Slice index 44, CT, 512x512 px
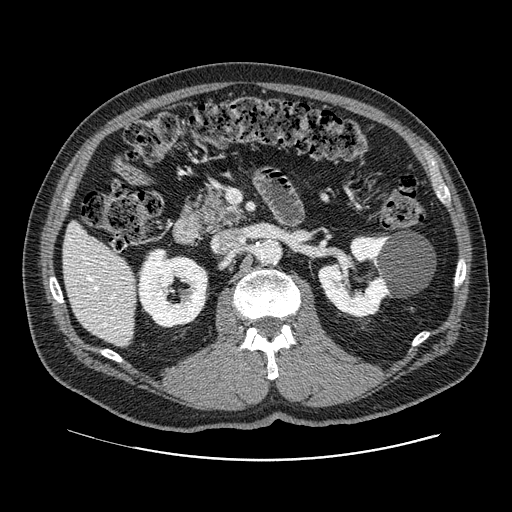 The pancreas is bounded by 181,189,247,235.